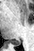

Image size 34x51 | MR | Medial temporal lobe
Posterior hippocampus at box(9, 40, 20, 46).